MR | Medial temporal lobe

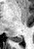 <segmentation>
  <posterior_hippocampus>(left=10, top=37, right=22, bottom=42)</posterior_hippocampus>
</segmentation>